CT image; Abdomen

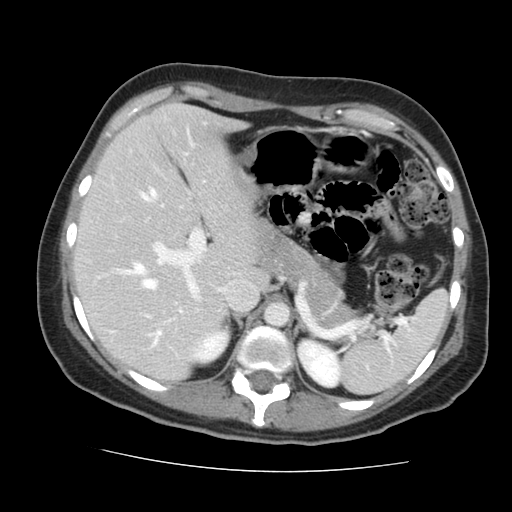 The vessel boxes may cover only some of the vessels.
hepatic vessel: [154,232,203,297], [142,280,156,289], [149,331,160,345], [119,264,143,273]